Slice index 25. CT scan slice. 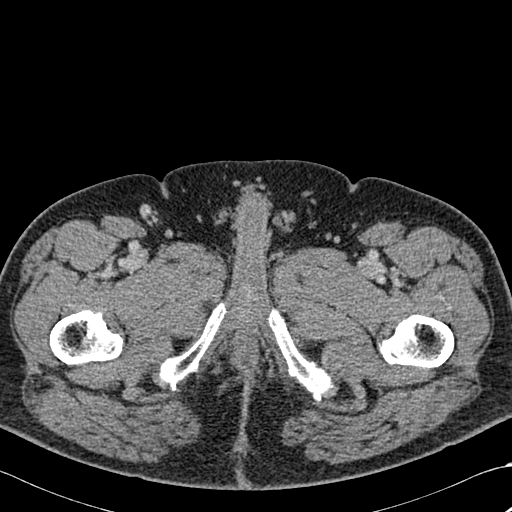
4 bone regions appear at <bbox>50, 310, 122, 364</bbox>, <bbox>159, 304, 225, 388</bbox>, <bbox>380, 314, 453, 367</bbox>, <bbox>269, 310, 331, 399</bbox>.